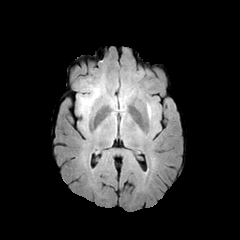
FLAIR MR.
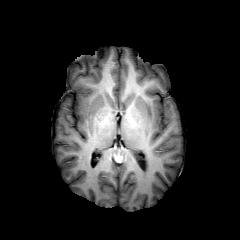
T1-weighted MR.
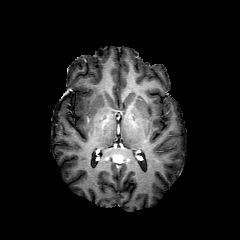
Post-contrast T1-weighted MR of the same slice.
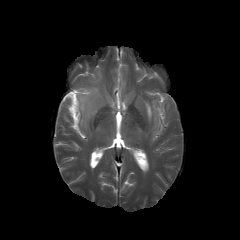
T2-weighted MRI.
240x240 px | Head
edema: (left=147, top=103, right=152, bottom=118)